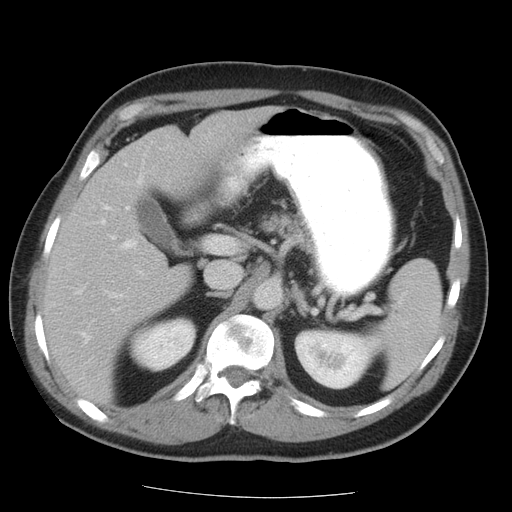
512x512, CT slice
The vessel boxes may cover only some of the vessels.
12 hepatic vessel regions are bounded by (x1=109, y1=293, x2=118, y2=297), (x1=123, y1=240, x2=136, y2=248), (x1=125, y1=163, x2=127, y2=165), (x1=112, y1=309, x2=114, y2=311), (x1=111, y1=236, x2=114, y2=238), (x1=138, y1=270, x2=142, y2=273), (x1=82, y1=332, x2=90, y2=342), (x1=104, y1=205, x2=111, y2=209), (x1=101, y1=219, x2=105, y2=223), (x1=138, y1=171, x2=143, y2=185), (x1=126, y1=207, x2=129, y2=209), (x1=77, y1=286, x2=84, y2=293).